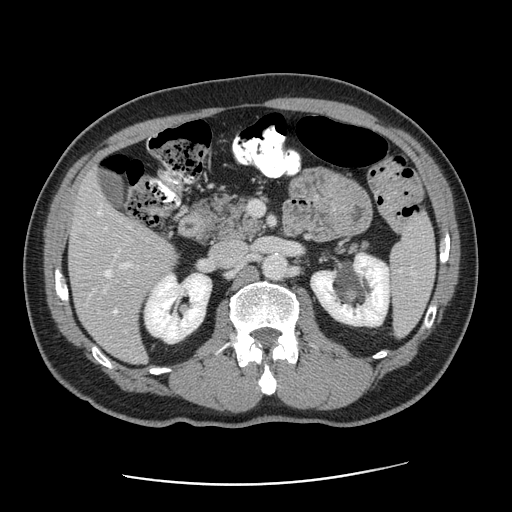 512x512 | CT slice | Abdomen
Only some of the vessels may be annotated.
The liver tumor is at left=75, top=232, right=89, bottom=244. 5 hepatic vessel regions are located at left=106, top=270, right=111, bottom=275; left=114, top=309, right=116, bottom=312; left=105, top=288, right=107, bottom=290; left=98, top=212, right=100, bottom=213; left=121, top=263, right=129, bottom=267.